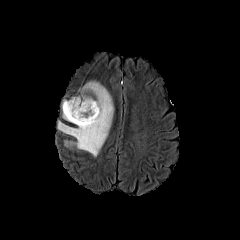
FLAIR MR.
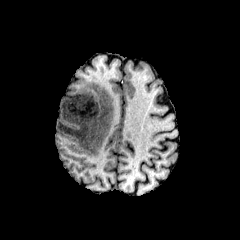
T1-weighted magnetic resonance.
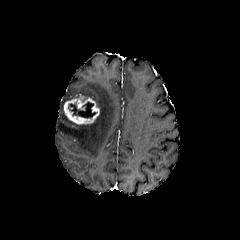
Post-contrast T1-weighted MRI.
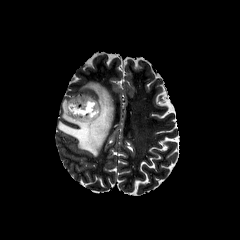
T2-weighted magnetic resonance of the same slice.
Enhancing tumor — [63,94,99,124].
Non-enhancing tumor core — [68,101,97,118].
Edema — [57,81,114,156].